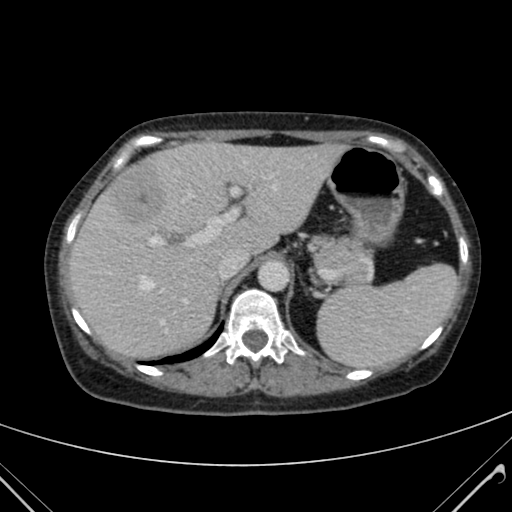
CT slice, Image size 512x512
• liver: bbox(70, 142, 340, 357)
• liver lesion: bbox(109, 164, 167, 222)